Slice 91/155; Brain
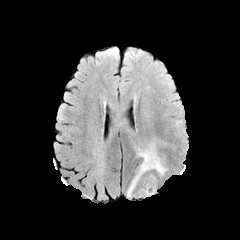
FLAIR magnetic resonance.
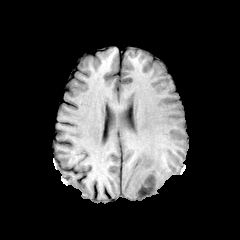
T1-weighted MRI of the same slice.
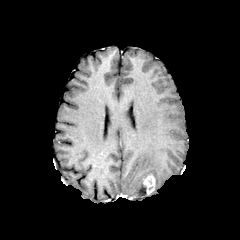
Post-contrast T1-weighted MRI.
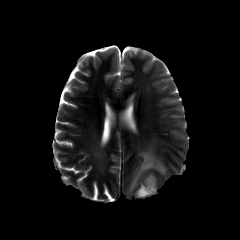
T2-weighted magnetic resonance.
Enhancing tumor = <bbox>143, 174, 155, 193</bbox>.
Edema = <bbox>126, 148, 167, 196</bbox>.